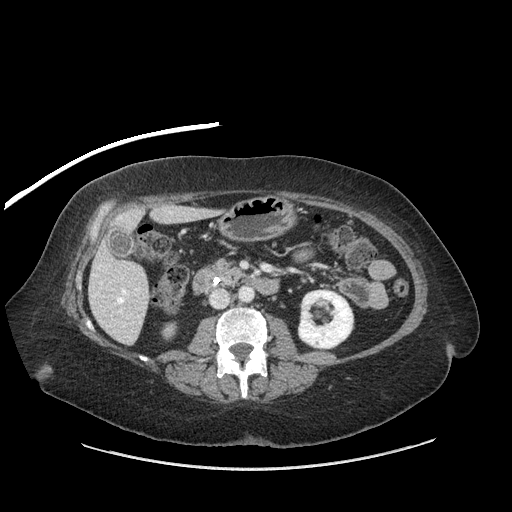
Abdomen | CT image | Image size 512x512

Pancreas: x1=215, y1=260, x2=243, y2=284.